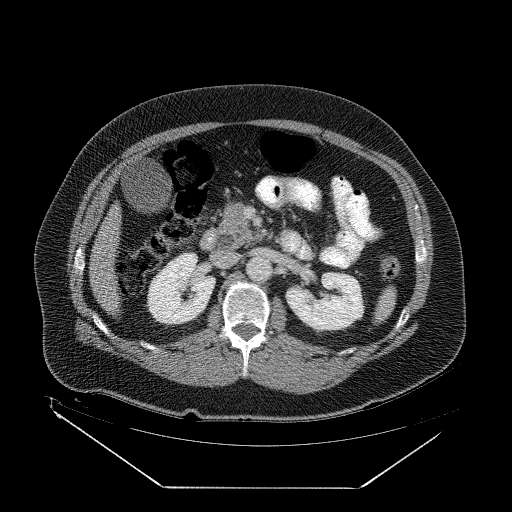 CT | Image size 512x512
Segmented structures:
* pancreas: <box>221,200,254,248</box>